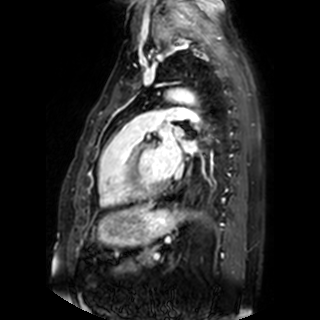 MR image

3 left atrium regions appear at <box>184,141,194,151</box>, <box>174,127,182,135</box>, <box>157,137,181,175</box>.